CT image. Slice 274/756. Abdomen. Field of view 391x391 mm.

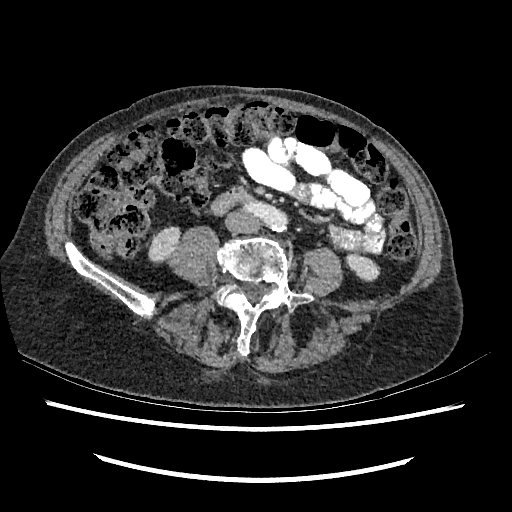

{
  "kidney": [
    "x1=149 y1=228 x2=181 y2=260",
    "x1=347 y1=254 x2=378 y2=279"
  ]
}